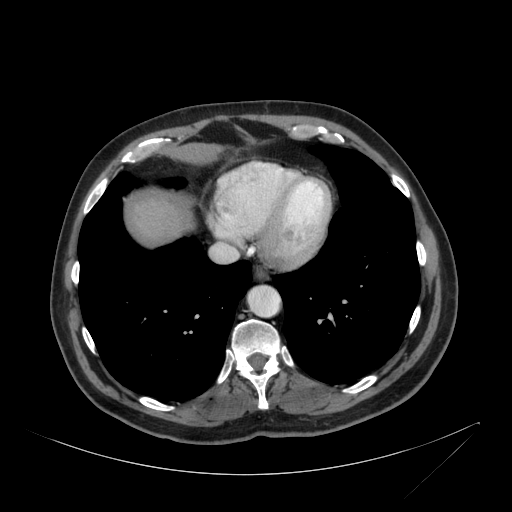
Computed tomography; Abdomen
Liver: [134,198,182,237].